Head
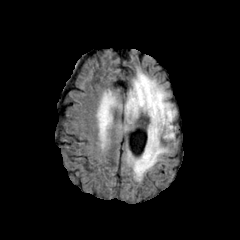
FLAIR MRI.
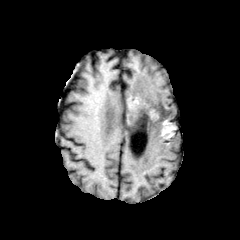
T1-weighted magnetic resonance.
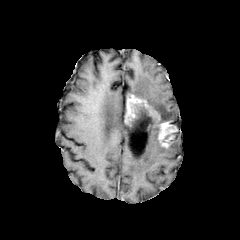
Same slice, post-contrast T1-weighted MRI.
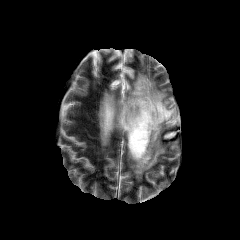
T2-weighted MRI of the same slice.
2 enhancing tumor regions are located at l=157, t=121, r=171, b=138; l=125, t=94, r=150, b=123. 2 non-enhancing tumor core regions appear at l=124, t=96, r=168, b=132; l=164, t=127, r=176, b=138. 4 edema regions appear at l=128, t=71, r=176, b=123; l=98, t=91, r=127, b=144; l=127, t=128, r=173, b=180; l=119, t=122, r=133, b=131.